Slice 48 of 155; Head
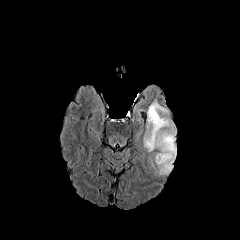
FLAIR magnetic resonance.
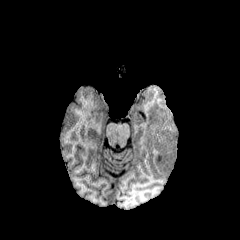
T1-weighted MR image.
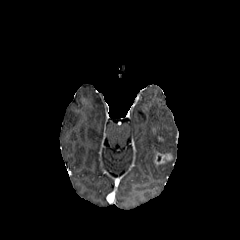
Same slice, post-contrast T1-weighted MR.
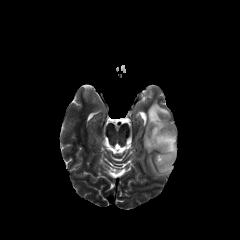
T2-weighted MR of the same slice.
The edema is bounded by left=142, top=100, right=176, bottom=175. The enhancing tumor is at left=154, top=153, right=172, bottom=165.